240x240; Head
FLAIR MRI.
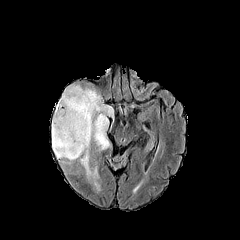
T1-weighted MR.
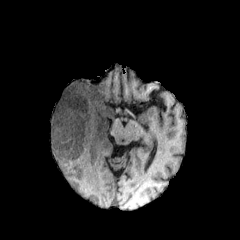
Post-contrast T1-weighted MR.
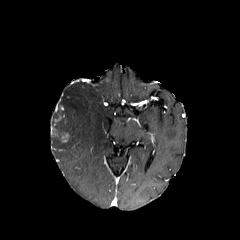
T2-weighted MRI.
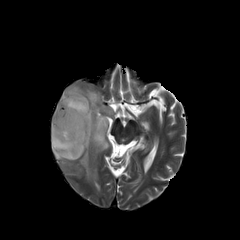
Enhancing tumor at {"x1": 61, "y1": 133, "x2": 69, "y2": 142}.
Edema at {"x1": 51, "y1": 82, "x2": 114, "y2": 188}.